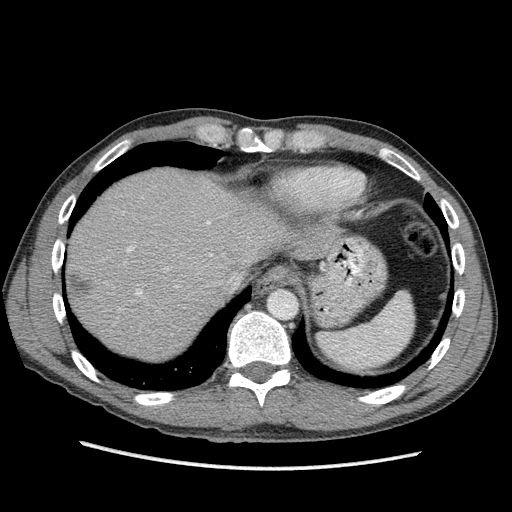
Liver; Computed tomography
The liver is at left=66, top=167, right=342, bottom=362. The hepatic lesion is at left=68, top=272, right=93, bottom=298.